Slice 606/647, 512x512 px, CT scan slice
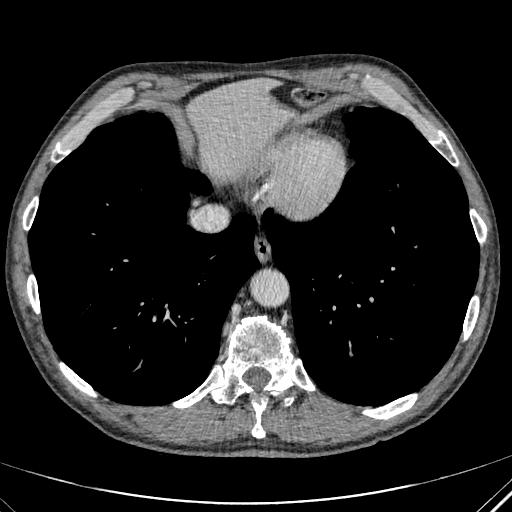

Liver = box=[186, 79, 291, 176].